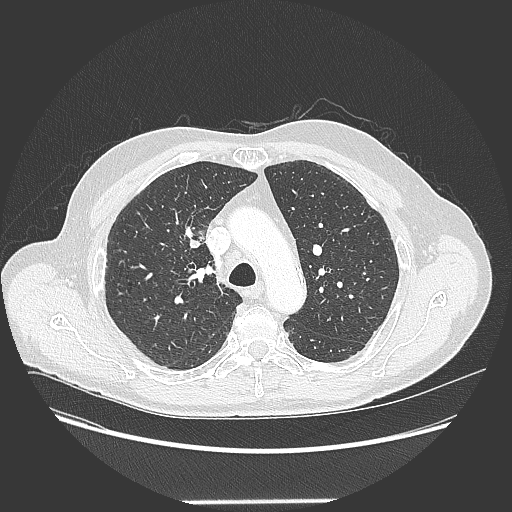 Computed tomography.
Lung tumor: [198,229,204,240].